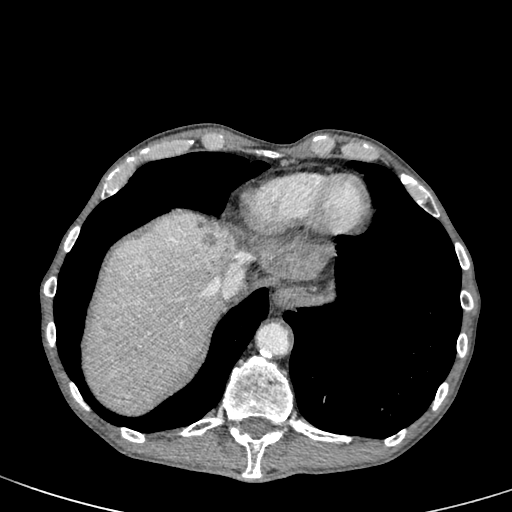

512x512 px. CT image.
{"liver": [{"x1": 263, "y1": 268, "x2": 308, "y2": 280}, {"x1": 316, "y1": 244, "x2": 333, "y2": 258}, {"x1": 82, "y1": 215, "x2": 228, "y2": 415}], "focal_liver_lesion": [{"x1": 255, "y1": 243, "x2": 330, "y2": 279}, {"x1": 196, "y1": 223, "x2": 236, "y2": 262}]}